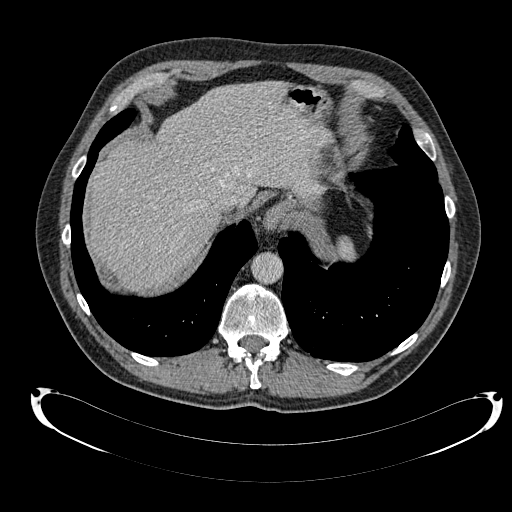

Liver, CT scan slice
The liver is at [91, 83, 328, 288].